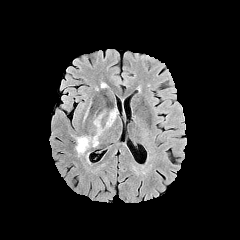
FLAIR MRI.
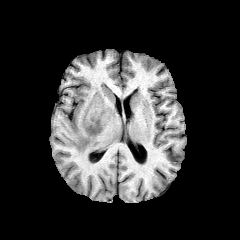
T1-weighted MRI of the same slice.
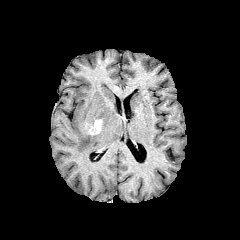
Post-contrast T1-weighted MRI.
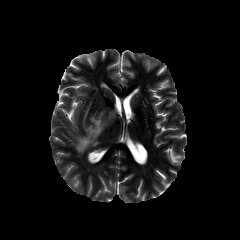
Same slice, T2-weighted magnetic resonance.
Brain
The enhancing tumor is bounded by bbox(85, 119, 102, 135). The edema is located at bbox(75, 107, 118, 156).